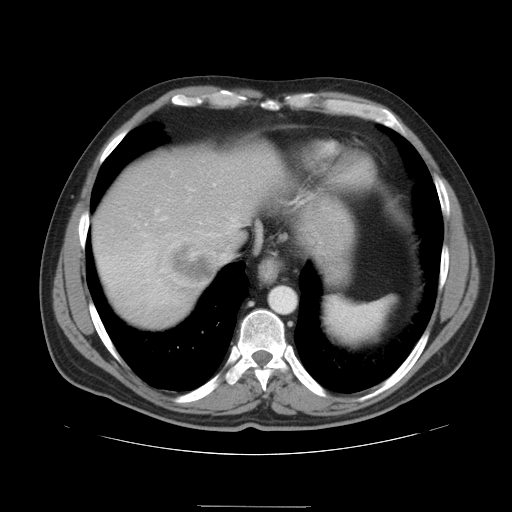
CT scan slice | Image size 512x512
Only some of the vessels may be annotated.
4 hepatic vessel regions are located at 222:255:226:259, 207:218:212:221, 222:217:238:234, 162:218:165:219. The liver tumor is located at 155:234:220:299.